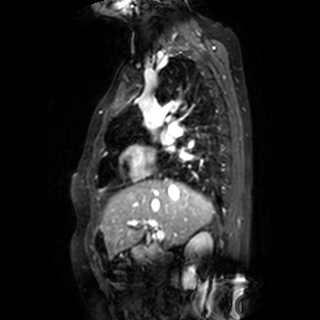
Cardiac, MRI

Annotated regions:
* left atrium: x1=161, y1=137, x2=173, y2=145